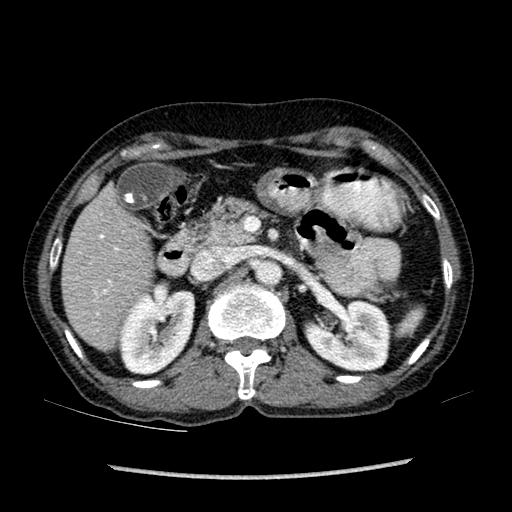 Computed tomography | Liver
liver:
  - 62,201,148,341
kidney:
  - 308,302,387,369
  - 120,286,193,373